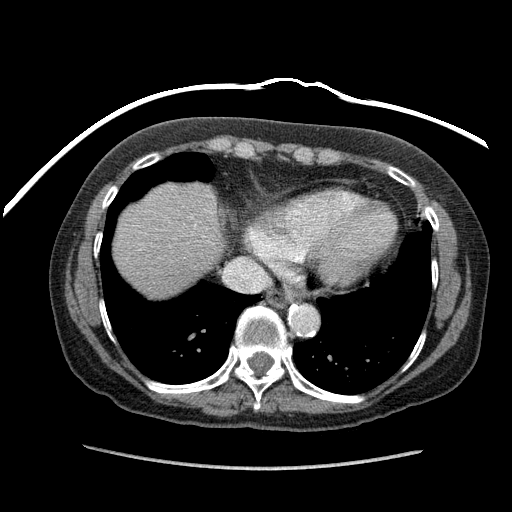
Liver | CT scan slice
{
  "liver": [
    "[114,182,227,298]"
  ]
}